Slice index 42; CT image; Abdomen; Field of view 363 mm wide, 2.50 mm slice spacing
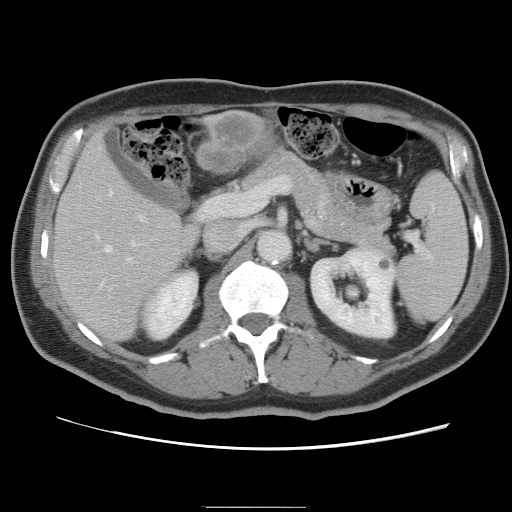
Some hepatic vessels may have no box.
<segmentation>
  <liver_tumor>box(202, 118, 276, 169)</liver_tumor>
  <hepatic_vessel>box(97, 197, 98, 198); box(131, 241, 140, 245); box(104, 245, 111, 251); box(127, 257, 131, 261); box(107, 286, 110, 289); box(95, 234, 99, 239); box(109, 189, 112, 194); box(138, 215, 144, 220); box(100, 281, 103, 287)</hepatic_vessel>
</segmentation>